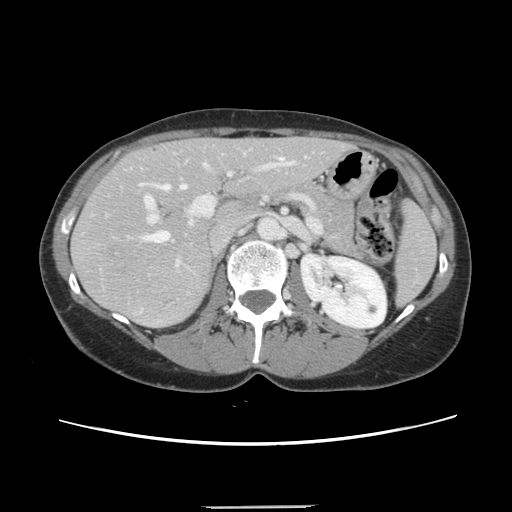
Computed tomography, Abdomen
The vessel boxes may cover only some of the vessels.
10 hepatic vessel regions appear at (145,195,157,222), (180,184,185,188), (139,183,143,185), (227,172,230,175), (193,195,206,203), (260,157,295,168), (202,162,208,168), (189,218,191,224), (154,184,169,189), (142,231,168,242).